240x240 px. Slice 96 of 155. Brain.
FLAIR magnetic resonance.
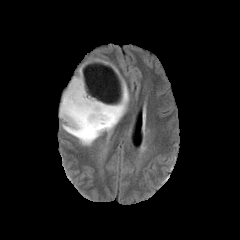
T1-weighted MR image.
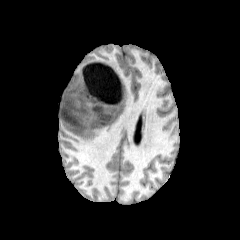
Post-contrast T1-weighted MR.
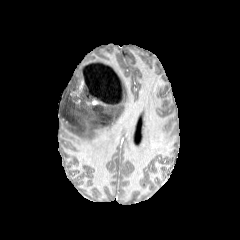
T2-weighted MR image.
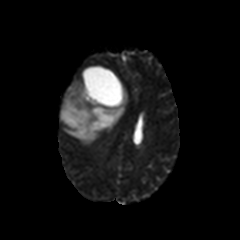
3 non-enhancing tumor core regions are located at (left=62, top=108, right=81, bottom=128), (left=93, top=106, right=111, bottom=125), (left=77, top=84, right=115, bottom=105). The enhancing tumor is located at (left=75, top=81, right=84, bottom=95). The edema appears at (left=59, top=69, right=129, bottom=145).